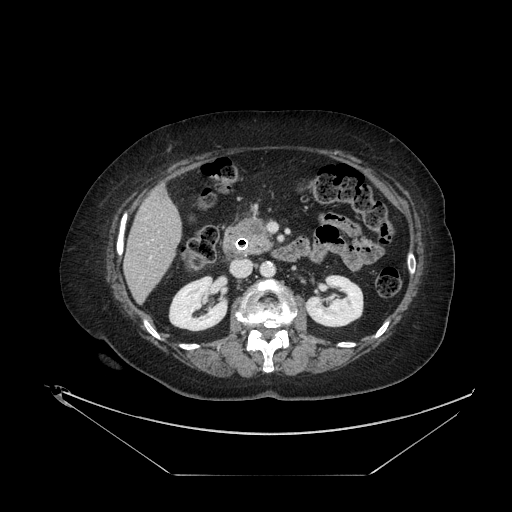
512x512; CT slice
The pancreas lies within box=[227, 218, 274, 256]. The pancreatic tumor is bounded by box=[247, 220, 262, 234].